240x240 px. Image width 240 mm.
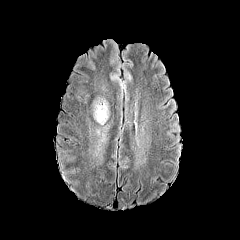
FLAIR MRI.
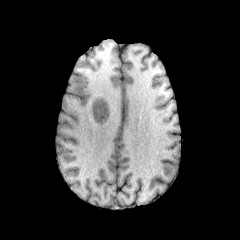
T1-weighted magnetic resonance of the same slice.
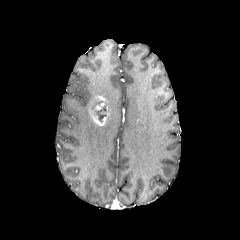
Post-contrast T1-weighted magnetic resonance of the same slice.
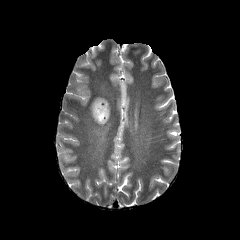
T2-weighted MRI.
Enhancing tumor — <box>89,96,109,125</box>.
Non-enhancing tumor core — <box>94,100,109,122</box>, <box>91,100,102,109</box>.